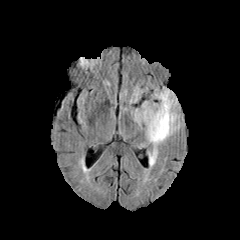
FLAIR MR.
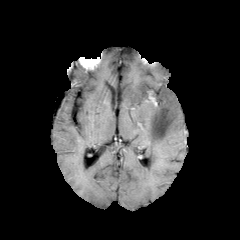
T1-weighted MR image.
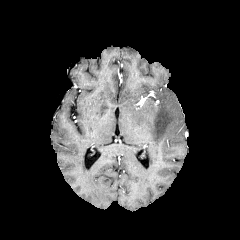
Post-contrast T1-weighted magnetic resonance.
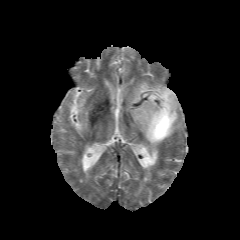
T2-weighted MR image of the same slice.
Brain | 240x240 px
Edema = box(134, 86, 181, 146); box(134, 85, 148, 101).